FLAIR MR image.
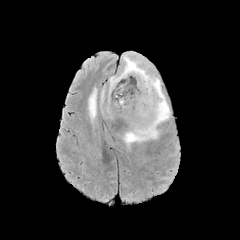
T1-weighted MR.
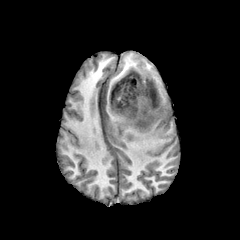
Post-contrast T1-weighted MR.
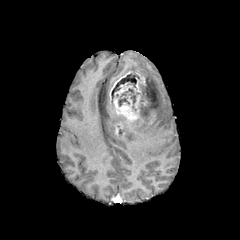
T2-weighted MR.
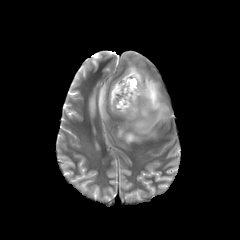
Brain
enhancing tumor: region(113, 97, 138, 121); region(114, 83, 132, 95) | non-enhancing tumor core: region(111, 72, 151, 120) | edema: region(109, 51, 170, 144); region(88, 88, 97, 120); region(101, 88, 105, 104)